Field of view 240x240 mm
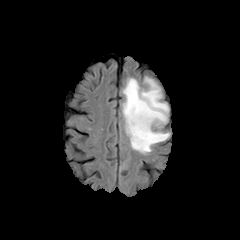
FLAIR magnetic resonance.
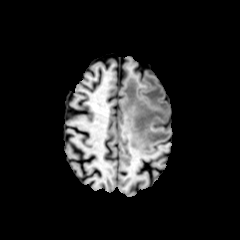
T1-weighted MRI of the same slice.
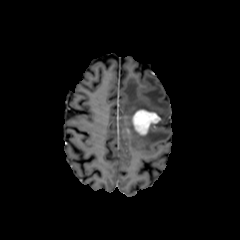
Same slice, post-contrast T1-weighted magnetic resonance.
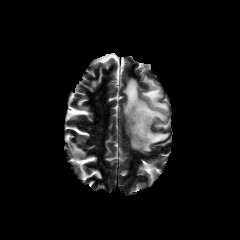
Same slice, T2-weighted MRI.
Enhancing tumor — l=131, t=109, r=161, b=135.
Edema — l=122, t=76, r=169, b=153.